Head. Field of view 240 mm wide, 1.00 mm slice spacing.
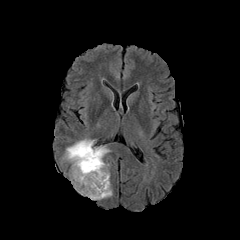
FLAIR MR image.
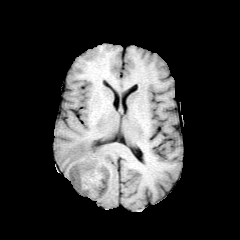
Same slice, T1-weighted MR.
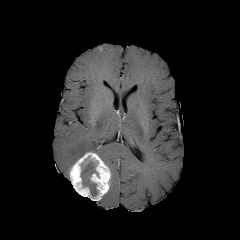
Post-contrast T1-weighted MR of the same slice.
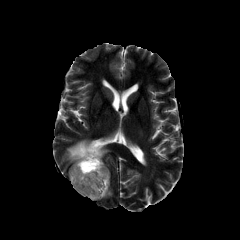
T2-weighted MRI of the same slice.
<segmentation>
  <enhancing_tumor>(left=69, top=151, right=110, bottom=200)</enhancing_tumor>
  <non-enhancing_tumor_core>(left=81, top=161, right=98, bottom=195)</non-enhancing_tumor_core>
  <edema>(left=102, top=188, right=112, bottom=198), (left=63, top=139, right=109, bottom=164)</edema>
</segmentation>